CT slice; Image width 442 mm; Liver
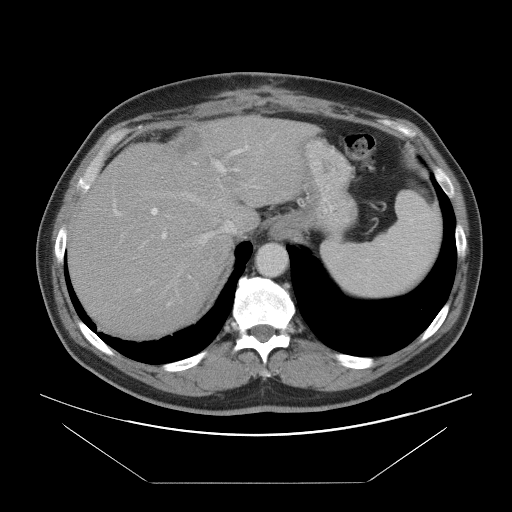 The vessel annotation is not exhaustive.
<segmentation partial="true">
  <liver_tumor>x1=168 y1=131 x2=201 y2=158</liver_tumor>
  <hepatic_vessel shown="15" total="16">x1=167 y1=302 x2=171 y2=305, x1=162 y1=232 x2=165 y2=237, x1=167 y1=285 x2=169 y2=287, x1=232 y1=149 x2=242 y2=153, x1=114 y1=199 x2=120 y2=214, x1=151 y1=208 x2=157 y2=213, x1=246 y1=185 x2=248 y2=187, x1=199 y1=241 x2=201 y2=243, x1=211 y1=157 x2=226 y2=172, x1=138 y1=289 x2=140 y2=290, x1=228 y1=221 x2=233 y2=224, x1=253 y1=186 x2=257 y2=186, x1=232 y1=168 x2=238 y2=170, x1=244 y1=145 x2=248 y2=148, x1=194 y1=162 x2=196 y2=163</hepatic_vessel>
</segmentation>